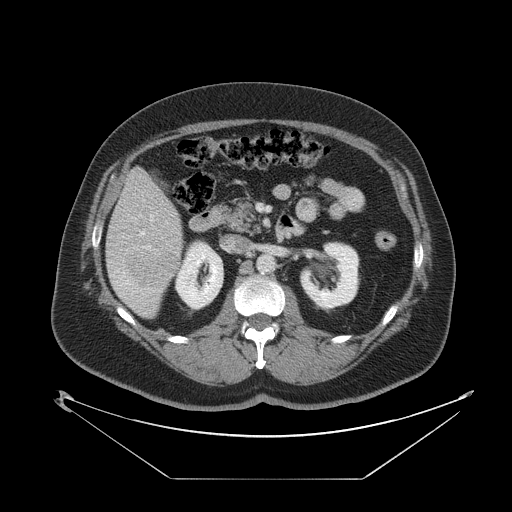
CT scan slice, Liver
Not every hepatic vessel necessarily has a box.
Hepatic vessel at l=139, t=215, r=141, b=216; l=138, t=231, r=144, b=235; l=142, t=245, r=150, b=248.
Liver tumor at l=127, t=252, r=177, b=287.